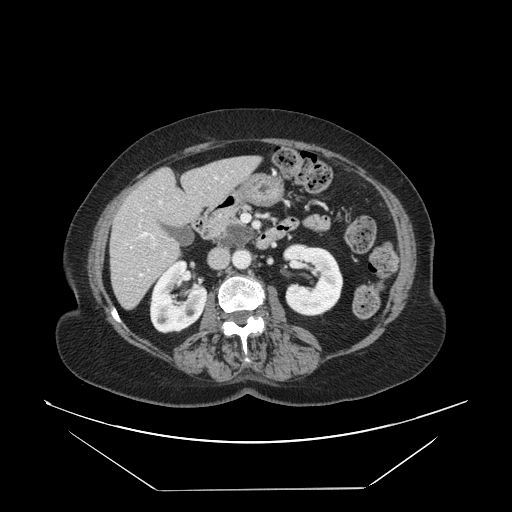 Image size 512x512. CT scan slice. Pancreatic tumor: 220,224,254,247.
Pancreas: 206,200,256,249.